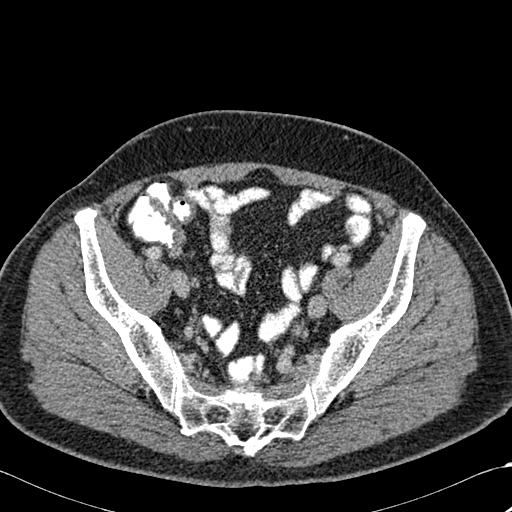 Computed tomography. <segmentation>
  <bone>region(75, 208, 425, 455)</bone>
</segmentation>